FLAIR magnetic resonance.
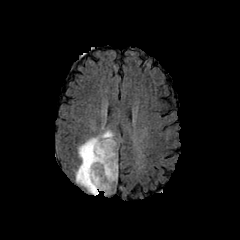
T1-weighted MR.
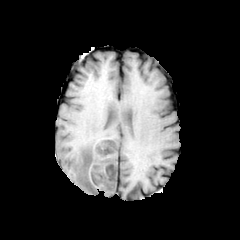
Post-contrast T1-weighted MR image.
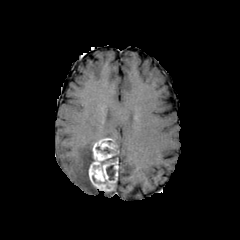
T2-weighted MRI.
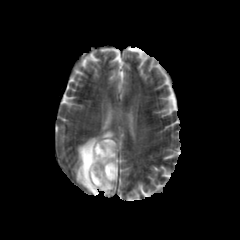
240x240 px.
The non-enhancing tumor core appears at (106,165,114,180). The edema is bounded by (75,129,114,195). The enhancing tumor is at (88,137,118,193).